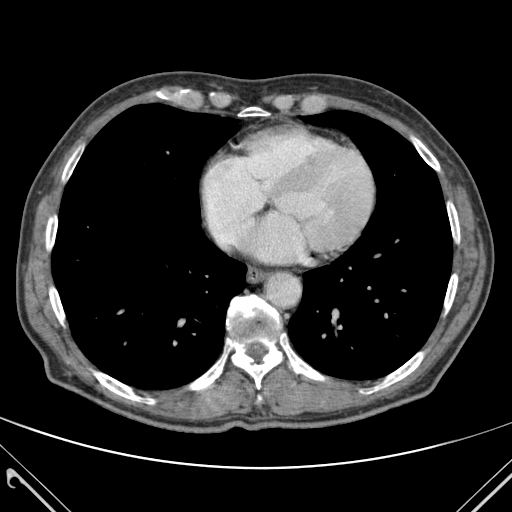
512x512 px, CT scan slice, Thorax
- lung: <box>288,111,452,379</box>, <box>52,104,246,389</box>
- bone: <box>226,295,323,388</box>, <box>238,107,269,116</box>, <box>190,355,226,389</box>, <box>94,372,154,403</box>, <box>49,284,64,324</box>, <box>413,138,439,170</box>, <box>366,352,422,393</box>, <box>62,151,78,179</box>, <box>447,203,459,241</box>, <box>46,211,57,251</box>, <box>444,274,457,312</box>